Abdomen. Computed tomography.
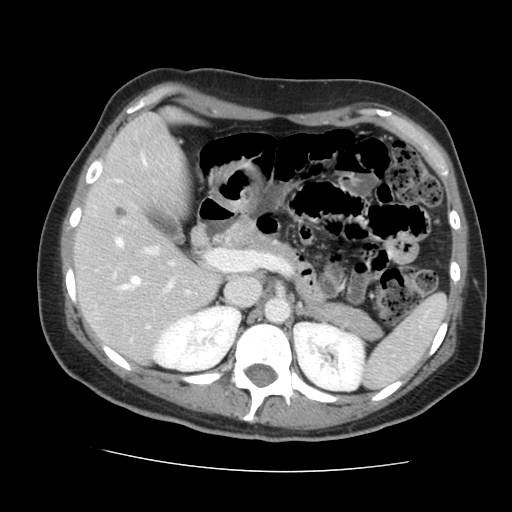 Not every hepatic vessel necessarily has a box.
Annotated regions:
- liver tumor: left=114, top=206, right=126, bottom=221
- hepatic vessel: left=120, top=277, right=139, bottom=290; left=165, top=282, right=172, bottom=290; left=170, top=263, right=172, bottom=264; left=146, top=248, right=156, bottom=253; left=116, top=239, right=121, bottom=246